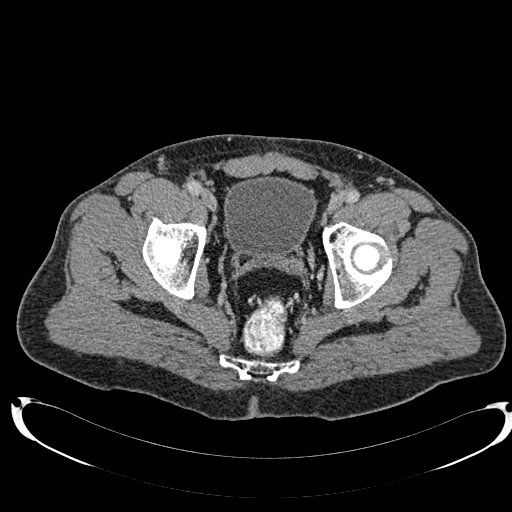

Computed tomography

The urinary bladder appears at (x1=224, y1=176, x2=317, y2=266).